Field of view 240 mm wide, 1.00 mm slice spacing
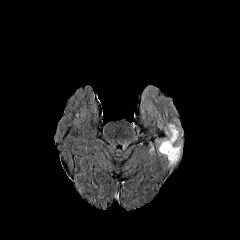
FLAIR MR image.
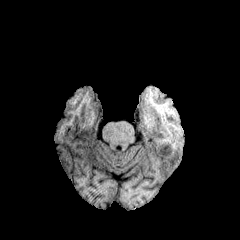
T1-weighted MR.
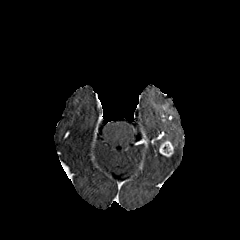
Post-contrast T1-weighted MRI of the same slice.
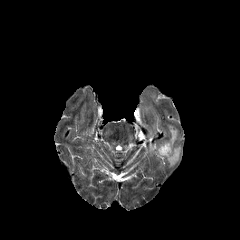
T2-weighted MRI of the same slice.
Findings:
• enhancing tumor: 159 140 174 156
• edema: 155 120 183 167